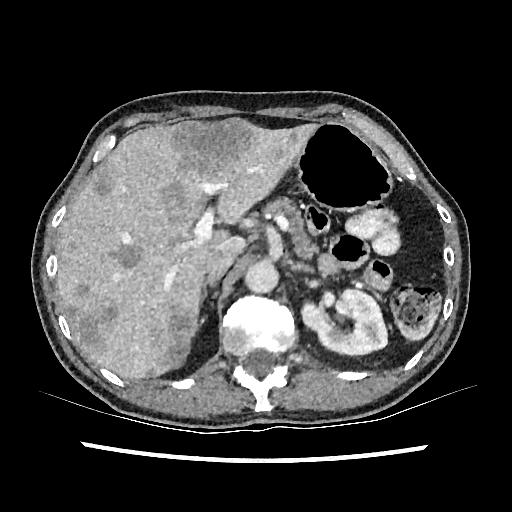 Abdomen, CT image

Annotated regions:
- liver: (x1=58, y1=125, x2=316, y2=378)
- focal liver lesion: (x1=161, y1=183, x2=184, y2=222), (x1=158, y1=307, x2=196, y2=365), (x1=290, y1=128, x2=296, y2=142), (x1=74, y1=283, x2=89, y2=297), (x1=114, y1=244, x2=143, y2=268), (x1=65, y1=301, x2=117, y2=352), (x1=169, y1=119, x2=256, y2=179), (x1=270, y1=147, x2=285, y2=160), (x1=94, y1=172, x2=110, y2=195)
- kidney: (x1=302, y1=290, x2=387, y2=358)